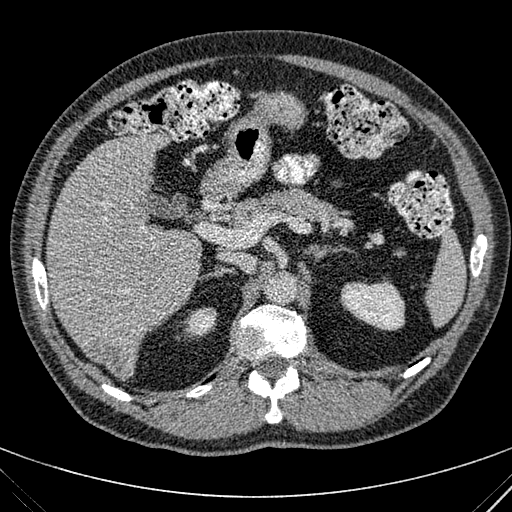

CT slice. 512x512 px. Liver: (x1=47, y1=134, x2=198, y2=377).
Kidney: (x1=186, y1=308, x2=216, y2=335), (x1=341, y1=282, x2=404, y2=329).
Focal liver lesion: (x1=84, y1=335, x2=133, y2=377).